CT | Slice 591/630
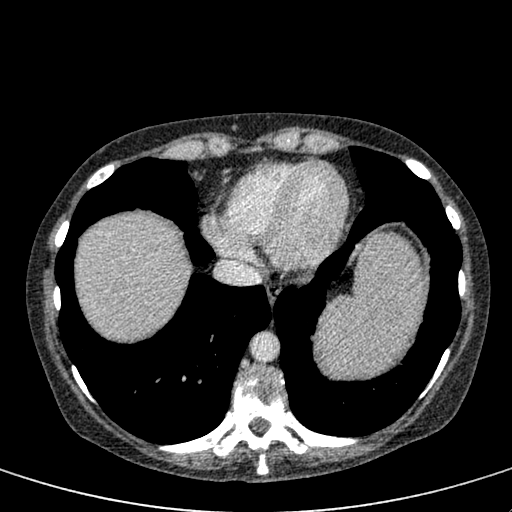 Liver = (76,216,187,338).